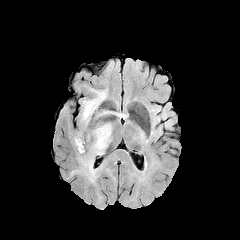
FLAIR MR image.
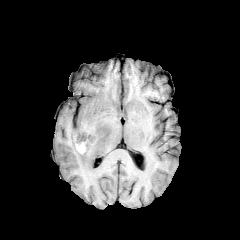
T1-weighted MR.
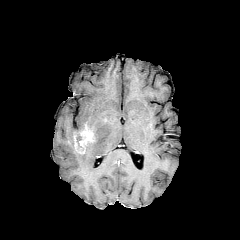
Post-contrast T1-weighted MR.
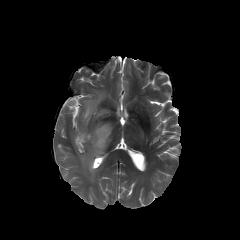
T2-weighted magnetic resonance of the same slice.
{
  "enhancing_tumor": [
    "74, 130, 94, 153"
  ],
  "edema": [
    "114, 110, 128, 118",
    "70, 123, 112, 183",
    "80, 89, 108, 124",
    "96, 110, 110, 117"
  ]
}